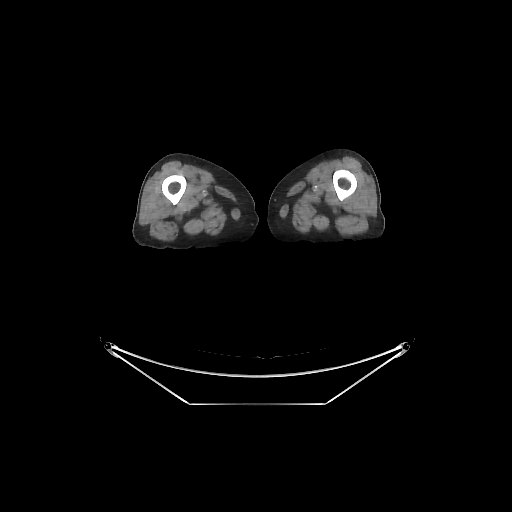

CT image. Image size 512x512.
bone: (162,174,186,204), (333,169,356,200)